Slice 181 of 241 | CT | Chest 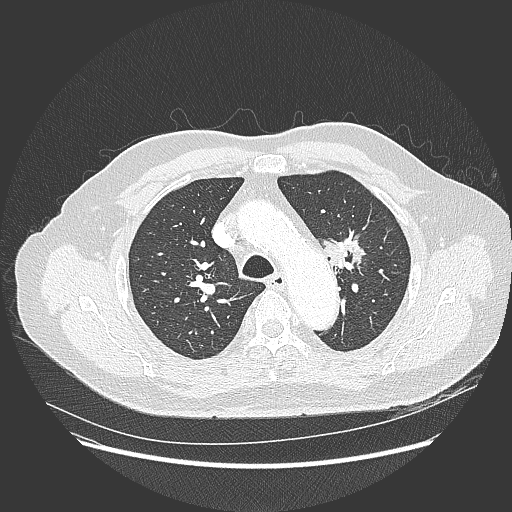
The lung tumor is bounded by [318, 237, 364, 273].